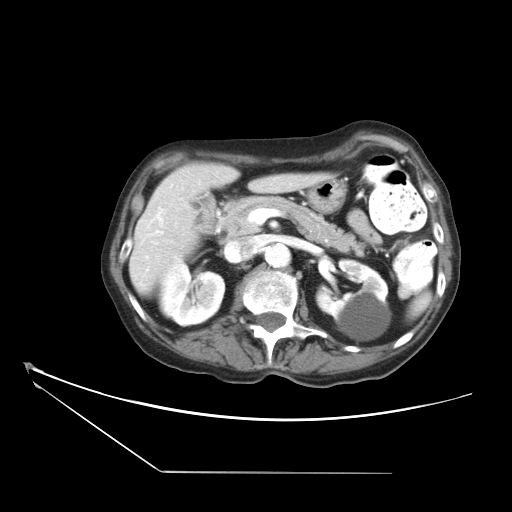

CT slice.
{"pancreas": ["rect(212, 195, 367, 257)"]}